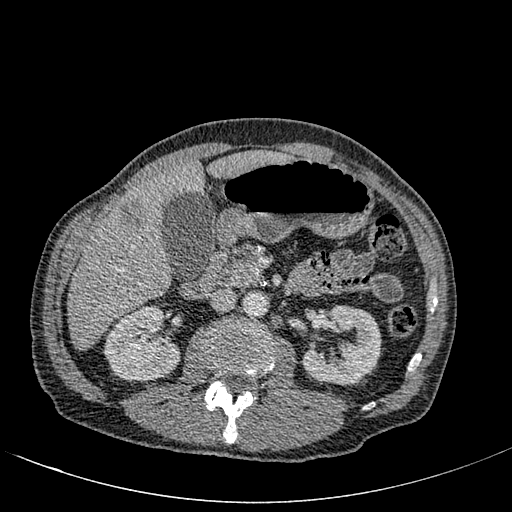 Computed tomography
liver: x1=208 y1=151 x2=289 y2=177, x1=69 y1=162 x2=203 y2=349 | liver lesion: x1=118 y1=200 x2=146 y2=230 | kidney: x1=104 y1=306 x2=179 y2=380, x1=303 y1=306 x2=380 y2=384